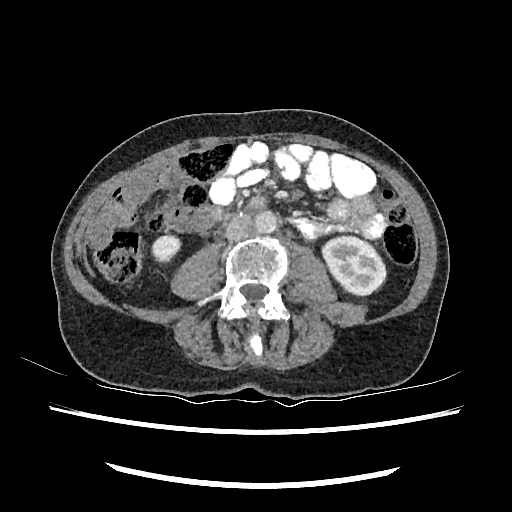
CT slice; Abdomen
2 kidney regions appear at <box>323,237,385,294</box>, <box>154,237,178,258</box>.